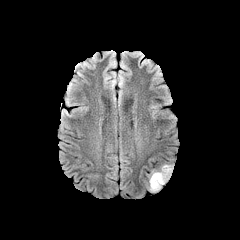
FLAIR MR image.
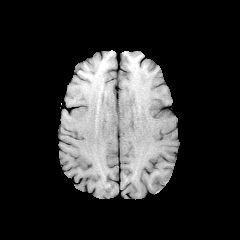
T1-weighted MR image.
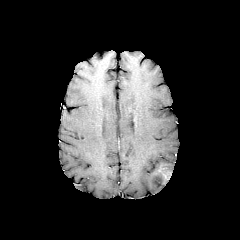
Post-contrast T1-weighted MR of the same slice.
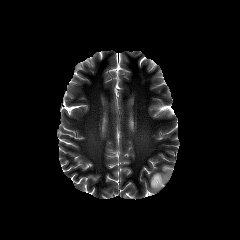
Same slice, T2-weighted MR.
Brain
The edema is bounded by {"x1": 149, "y1": 164, "x2": 173, "y2": 192}.